FLAIR magnetic resonance.
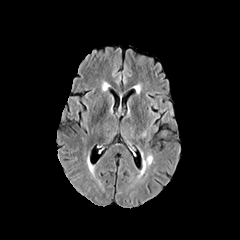
T1-weighted magnetic resonance.
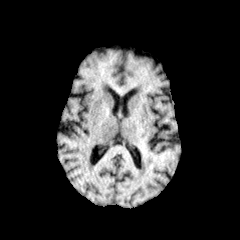
Post-contrast T1-weighted MR image.
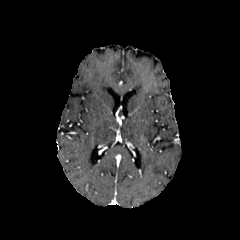
T2-weighted magnetic resonance.
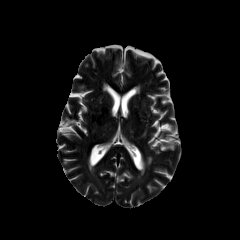
The edema is at box=[142, 153, 153, 170].